Liver | CT image | Slice 16 of 49

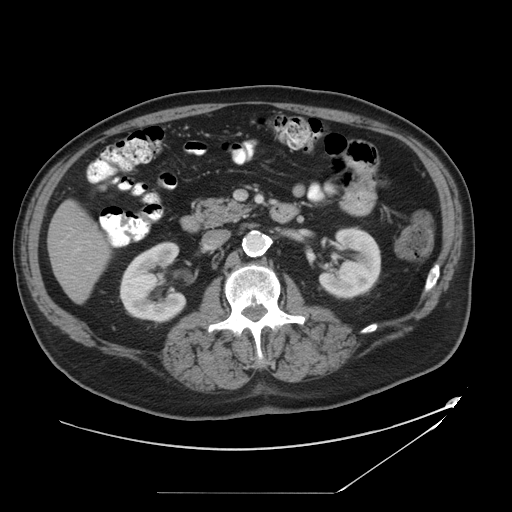 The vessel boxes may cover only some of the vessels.
Segmented structures:
* hepatic vessel: x1=85, y1=233, x2=88, y2=237; x1=87, y1=267, x2=90, y2=269; x1=97, y1=241, x2=98, y2=242; x1=93, y1=270, x2=96, y2=270; x1=73, y1=248, x2=80, y2=254; x1=86, y1=241, x2=87, y2=242; x1=67, y1=235, x2=68, y2=236